CT slice, Liver 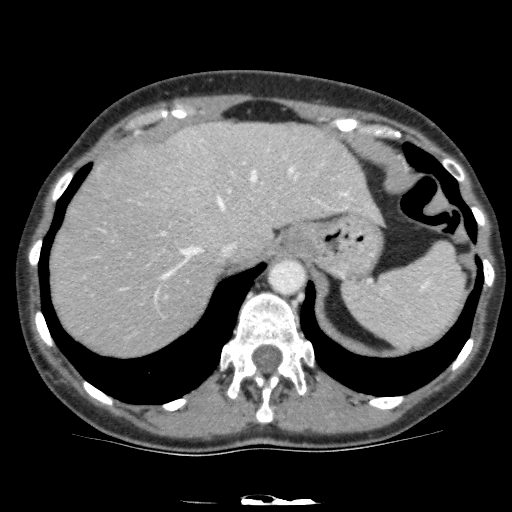

liver:
  - rect(53, 121, 384, 356)
liver_lesion:
  - rect(99, 167, 110, 176)
  - rect(203, 202, 219, 213)